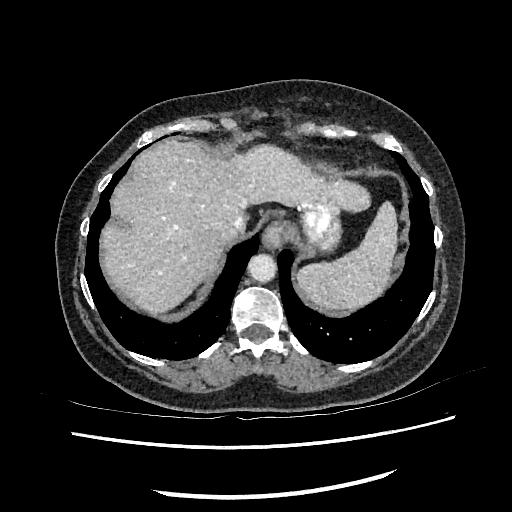
Liver | CT scan slice
<segmentation>
  <liver>101,140,368,309</liver>
</segmentation>